Image size 512x512 | Abdomen | CT | Slice 591/677 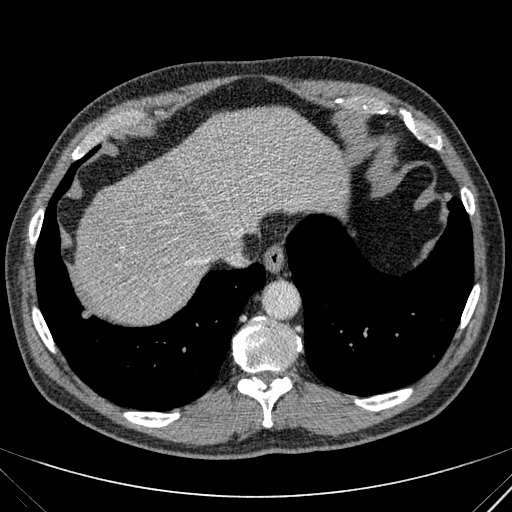
The liver appears at x1=74 y1=108 x2=347 y2=322.